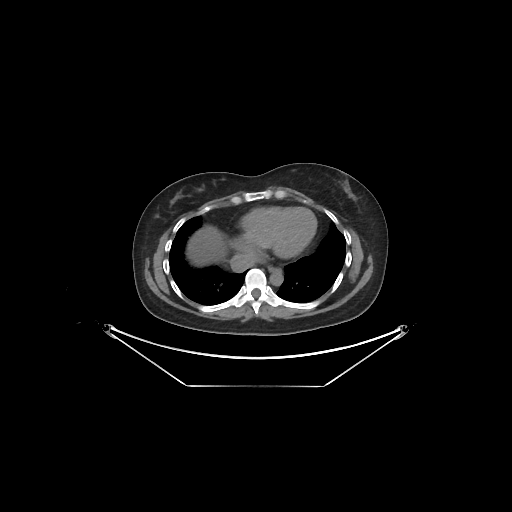
Abdomen. Computed tomography.
liver: x1=189, y1=228, x2=221, y2=250